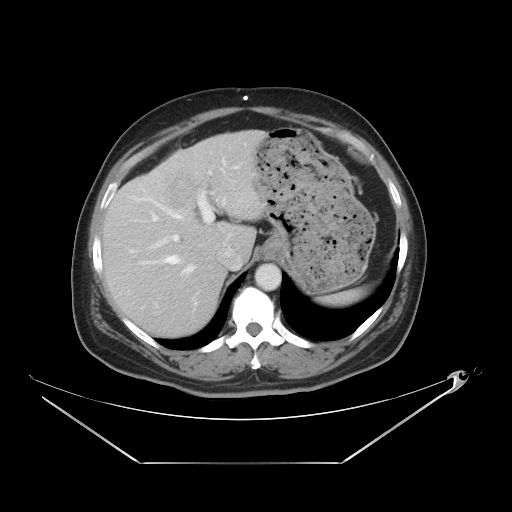
CT scan slice

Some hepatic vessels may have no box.
Hepatic vessel: box(173, 235, 177, 240); box(188, 268, 191, 269); box(201, 189, 203, 190); box(166, 258, 177, 261); box(153, 215, 157, 220); box(208, 169, 211, 174); box(221, 168, 226, 175).
Liver tumor: box(163, 172, 199, 210).